512x512 | CT slice | Slice 195 of 216

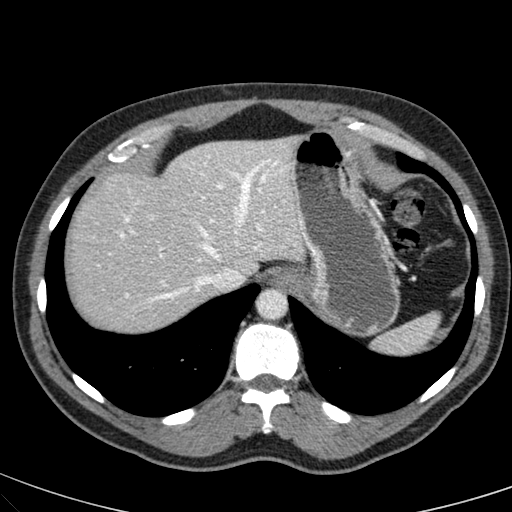
Liver: bounding box (left=70, top=136, right=304, bottom=332).